Slice 35/87. Computed tomography.
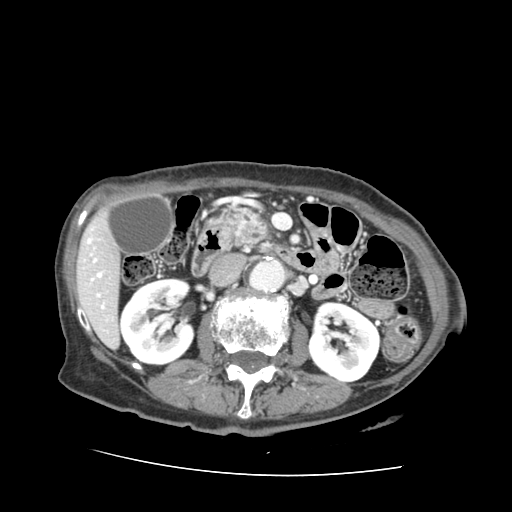
The pancreatic tumor is at [232, 218, 266, 245]. The pancreas lies within [214, 206, 280, 246].